CT slice; Image width 339 mm
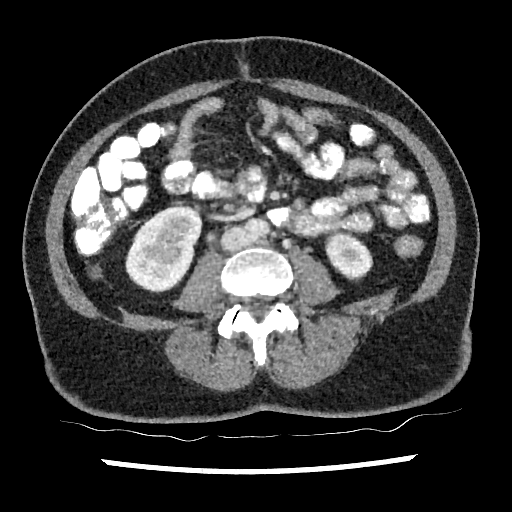

kidney:
  - [126,207,200,290]
  - [327,237,370,276]